Brain; Image width 240 mm
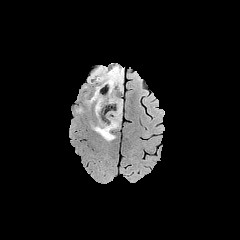
FLAIR magnetic resonance.
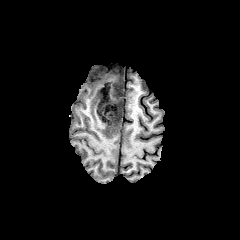
T1-weighted magnetic resonance.
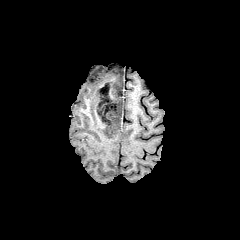
Same slice, post-contrast T1-weighted magnetic resonance.
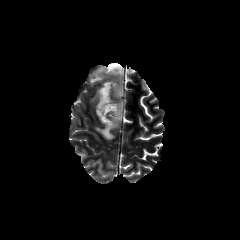
Same slice, T2-weighted MR.
{"non-enhancing_tumor_core": ["103:110:121:131", "99:71:120:93", "95:89:111:111"], "edema": ["96:110:113:125", "87:66:123:110", "100:121:119:139"]}